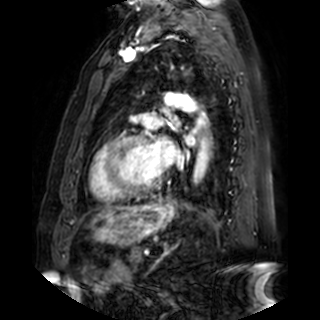 Cardiac, MRI, Image size 320x320
Left atrium — <box>147,140,175,167</box>, <box>185,133,195,145</box>.